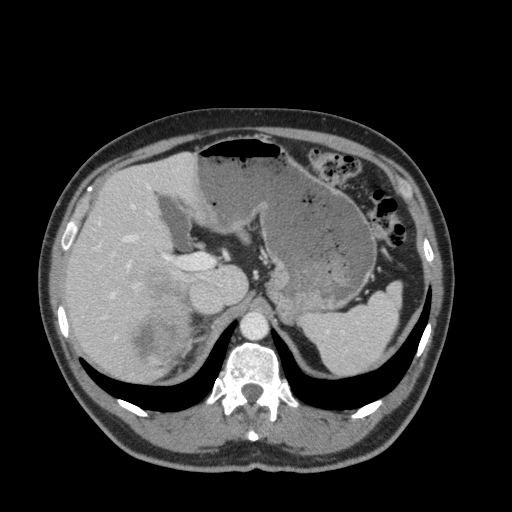

Abdomen, CT

The liver is located at box(66, 154, 246, 381).